Field of view 391 mm wide, 0.80 mm slice spacing; CT slice 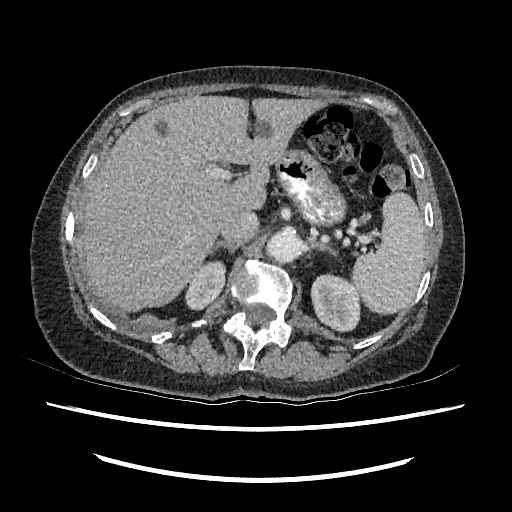 Liver at 86:96:325:311.
Kidney at 311:275:359:330, 186:262:224:308.
Liver lesion at 154:122:166:134, 255:122:270:136.